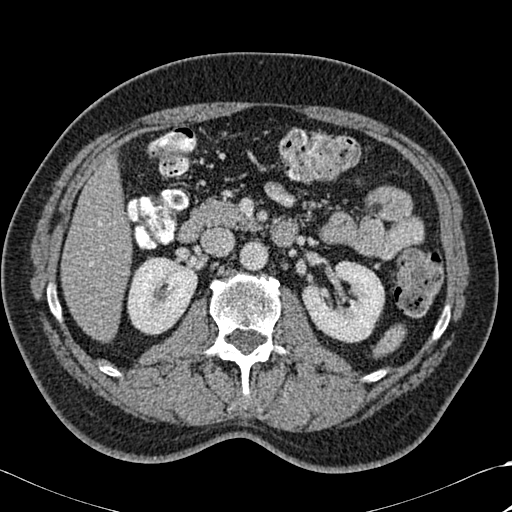
Computed tomography

Kidney = 128 258 196 333, 303 262 383 341.
Liver = 62 161 131 340.
Bone = 434 318 448 338, 47 286 60 318, 206 274 284 409, 366 372 381 380, 102 366 119 375.